Slice 54/95; Image width 480 mm; CT image

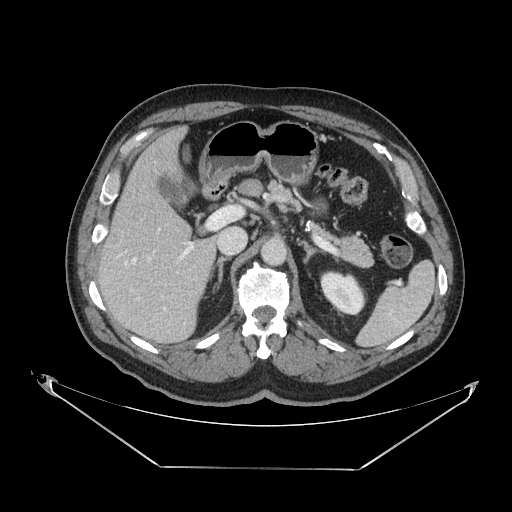
pancreas:
  - (x1=337, y1=234, x2=374, y2=268)
  - (x1=263, y1=178, x2=295, y2=204)